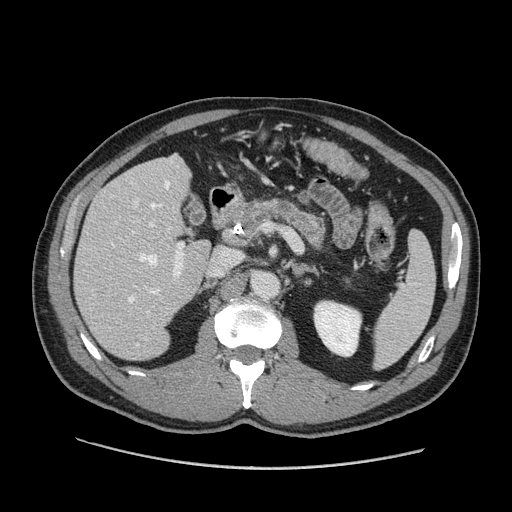

512x512; CT scan slice

pancreatic_tumor:
  - box(241, 206, 256, 229)
pancreas:
  - box(233, 197, 328, 254)